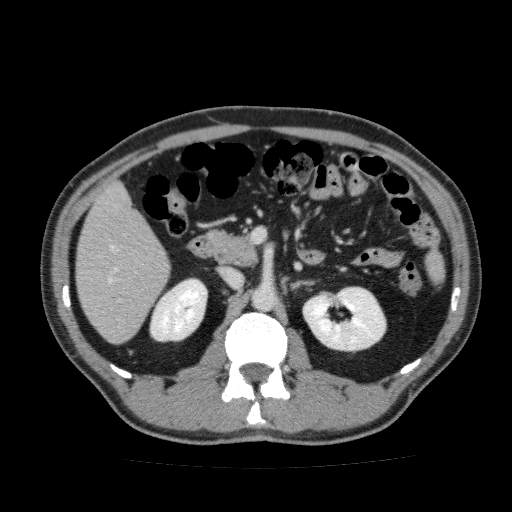
CT

Kidney at x1=150, y1=279, x2=206, y2=340; x1=303, y1=287, x2=385, y2=350.
Liver at x1=75, y1=179, x2=170, y2=343.